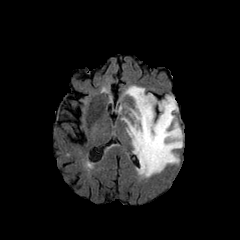
FLAIR MR.
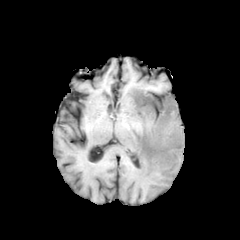
T1-weighted MRI.
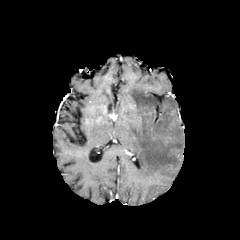
Post-contrast T1-weighted MR.
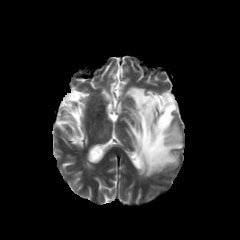
T2-weighted MRI.
Brain
* edema: [115, 85, 183, 177]